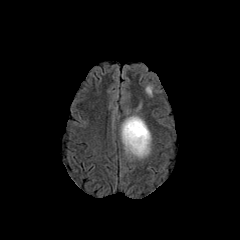
FLAIR MRI.
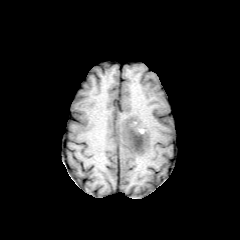
Same slice, T1-weighted magnetic resonance.
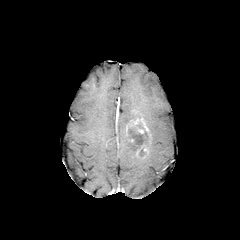
Same slice, post-contrast T1-weighted magnetic resonance.
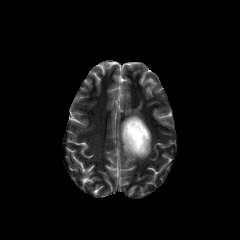
T2-weighted magnetic resonance of the same slice.
Edema = l=119, t=111, r=149, b=159.
Non-enhancing tumor core = l=126, t=127, r=151, b=156.
Enhancing tumor = l=125, t=118, r=151, b=137.